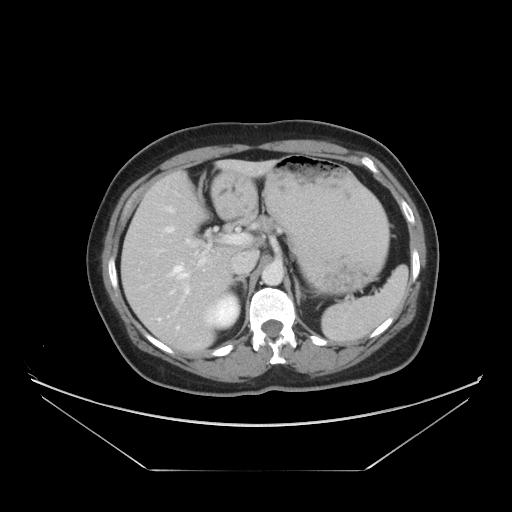 CT image. Abdomen. 512x512. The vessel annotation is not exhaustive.
Hepatic vessel at bbox(200, 257, 205, 262); bbox(183, 273, 188, 276); bbox(176, 267, 181, 270).